MRI. Hippocampus. Slice 20/26. Image width 37 mm.

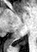

{
  "posterior_hippocampus": [
    "bbox=[6, 40, 14, 45]"
  ]
}